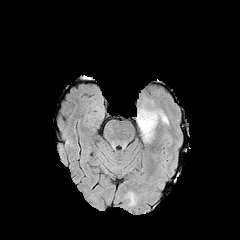
FLAIR MRI.
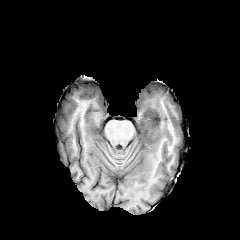
T1-weighted MR image of the same slice.
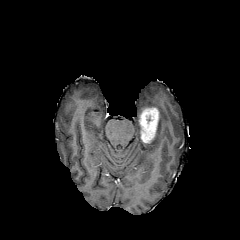
Post-contrast T1-weighted MRI of the same slice.
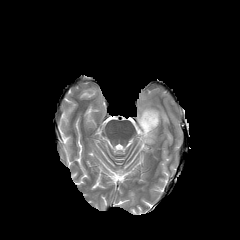
T2-weighted magnetic resonance.
240x240.
<segmentation>
  <edema>box=[159, 112, 168, 124]; box=[136, 109, 144, 130]</edema>
  <enhancing_tumor>box=[139, 108, 158, 142]</enhancing_tumor>
</segmentation>